Slice 275 of 407 | CT slice 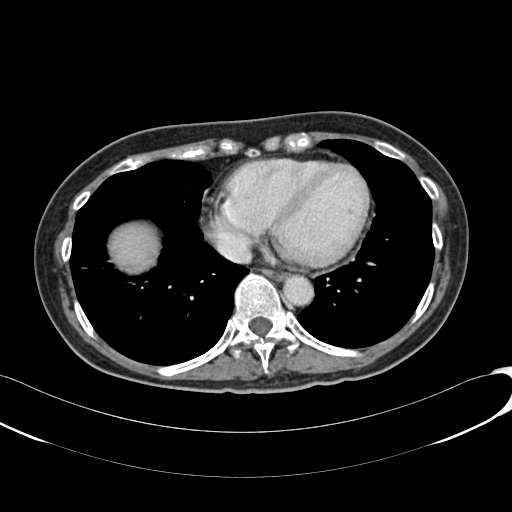

Liver = bbox=[112, 225, 154, 267].